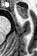 Image size 37x56 | MRI slice

{
  "anterior_hippocampus": [
    "rect(17, 5, 28, 18)"
  ]
}